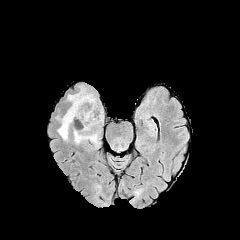
FLAIR MR image.
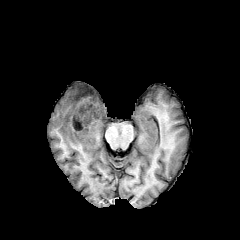
T1-weighted magnetic resonance.
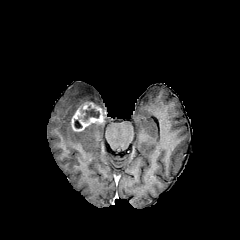
Post-contrast T1-weighted MR image.
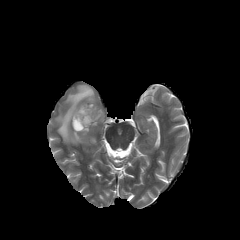
Same slice, T2-weighted magnetic resonance.
Head.
edema:
  - (x1=57, y1=85, x2=96, y2=141)
  - (x1=72, y1=130, x2=99, y2=145)
non-enhancing_tumor_core:
  - (x1=83, y1=102, x2=99, y2=121)
  - (x1=74, y1=118, x2=82, y2=129)
enhancing_tumor:
  - (x1=71, y1=102, x2=104, y2=131)